FLAIR MR.
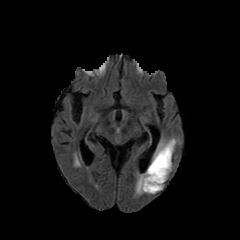
T1-weighted MR image.
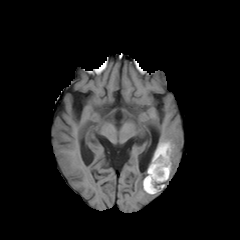
Post-contrast T1-weighted MR.
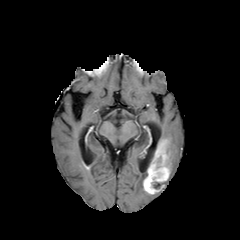
T2-weighted MR image.
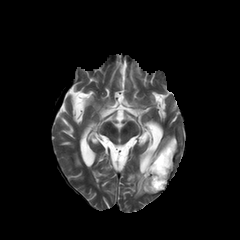
Annotated regions:
* edema: box(134, 173, 148, 195); box(160, 136, 178, 171)
* enhancing tumor: box(144, 140, 169, 193)
* non-enhancing tumor core: box(166, 142, 173, 165); box(152, 182, 164, 190)